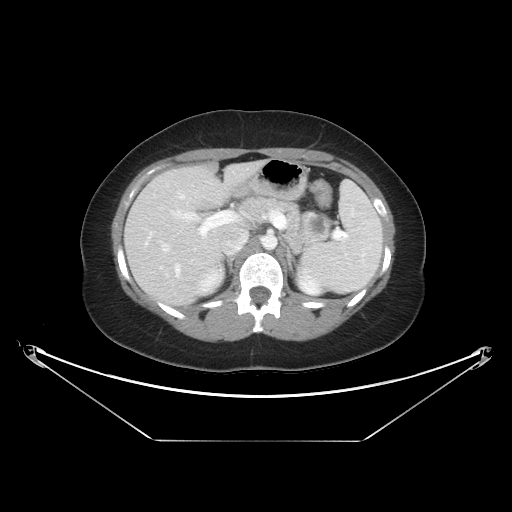 CT | Abdomen
pancreatic_tumor:
  - (303, 211, 329, 242)
pancreas:
  - (241, 197, 312, 251)